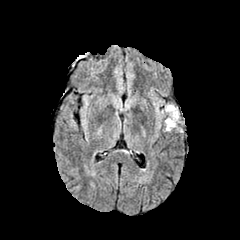
FLAIR MR image.
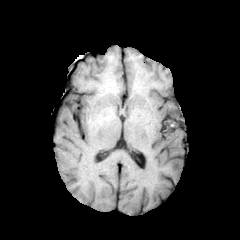
T1-weighted MR.
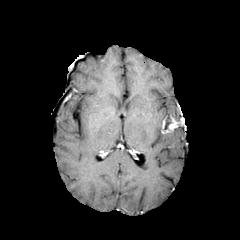
Post-contrast T1-weighted magnetic resonance of the same slice.
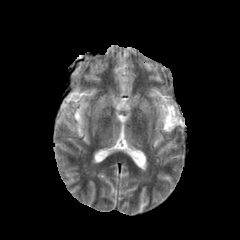
Same slice, T2-weighted MR image.
240x240
The non-enhancing tumor core is bounded by (left=163, top=108, right=181, bottom=131). The enhancing tumor lies within (left=168, top=115, right=183, bottom=129). 2 edema regions appear at (left=153, top=101, right=177, bottom=126), (left=171, top=126, right=182, bottom=132).